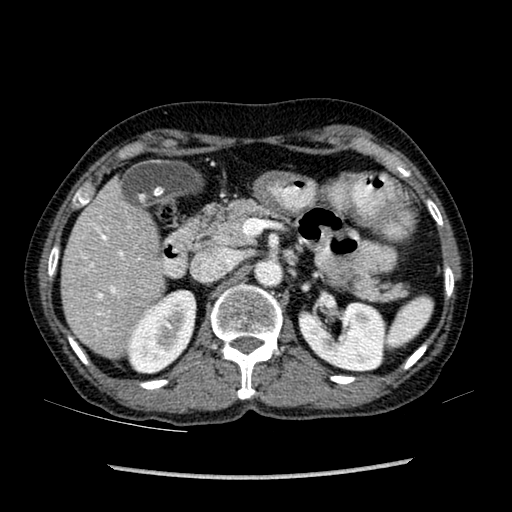
512x512. Computed tomography. {
  "liver": [
    "<box>61,185,160,351</box>"
  ],
  "kidney": [
    "<box>127,291,195,372</box>",
    "<box>300,301,383,369</box>"
  ]
}